Image width 471 mm. CT. Slice 96 of 135.

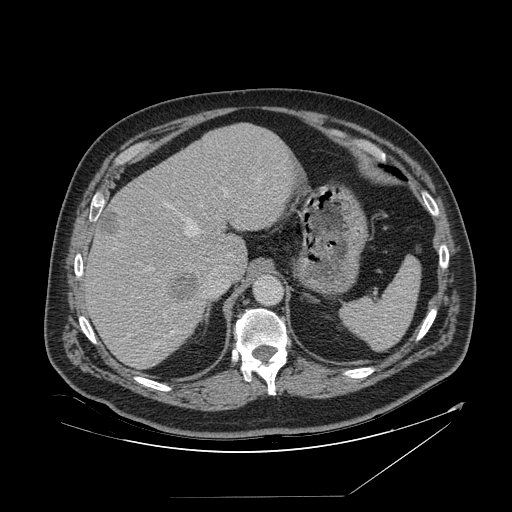

* spleen: region(340, 258, 420, 349)